Head | 240x240 | Slice 63 of 155
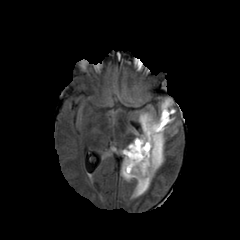
FLAIR MR image.
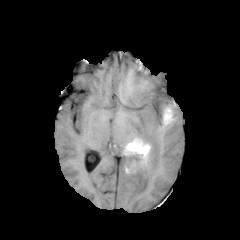
T1-weighted MR image of the same slice.
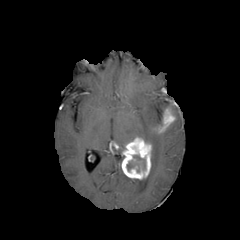
Same slice, post-contrast T1-weighted MR.
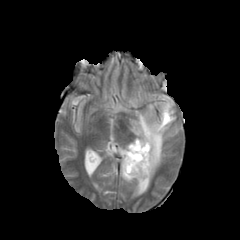
T2-weighted MR.
Non-enhancing tumor core: bounding box bbox(127, 155, 145, 171).
Edema: bounding box bbox(131, 98, 177, 196).
Enhancing tumor: bounding box bbox(122, 138, 150, 179); bbox(160, 109, 174, 131).